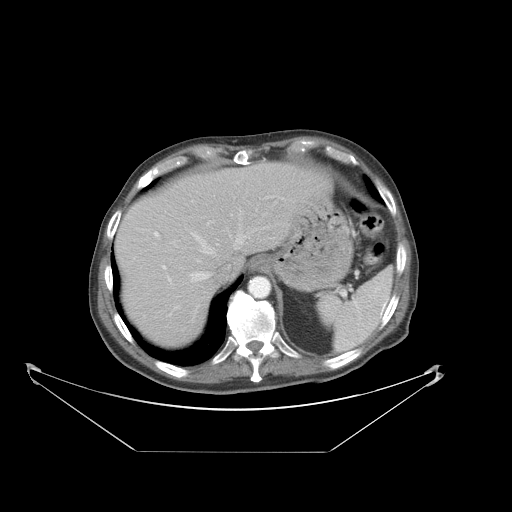 Abdomen | 512x512 | CT

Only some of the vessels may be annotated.
12 hepatic vessel regions are located at bbox(228, 265, 230, 269); bbox(153, 231, 159, 237); bbox(193, 306, 198, 319); bbox(172, 242, 175, 244); bbox(175, 306, 179, 309); bbox(192, 271, 211, 281); bbox(265, 196, 275, 198); bbox(163, 266, 165, 268); bbox(217, 244, 218, 245); bbox(234, 232, 245, 249); bbox(190, 231, 216, 256); bbox(207, 221, 213, 224).